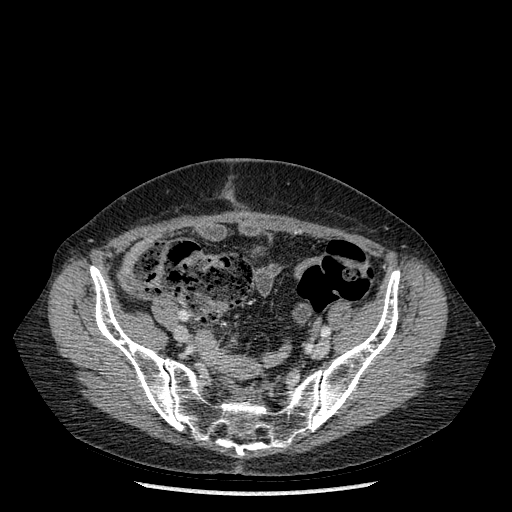

CT scan slice
<segmentation>
  <bone>left=90, top=266, right=400, bottom=456</bone>
</segmentation>